Head. 240x240 px.
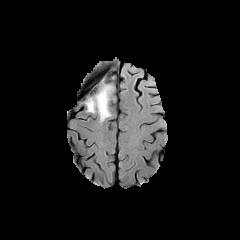
FLAIR MRI.
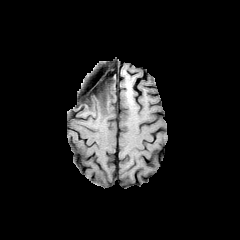
T1-weighted magnetic resonance of the same slice.
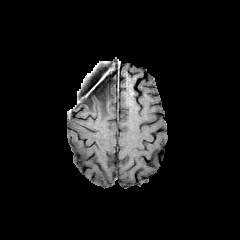
Same slice, post-contrast T1-weighted MR.
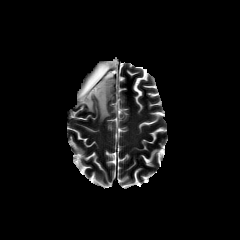
Same slice, T2-weighted MR image.
The edema is located at (85,84,113,122). The non-enhancing tumor core appears at (82,80,111,103).